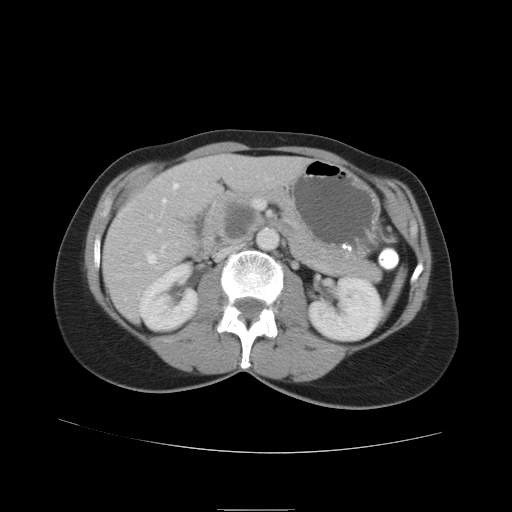 CT scan slice
Pancreas — [x1=201, y1=189, x2=382, y2=282].
Pancreatic tumor — [x1=225, y1=201, x2=255, y2=240].